Slice index 50; Computed tomography; 512x512 px; Field of view 386x386 mm
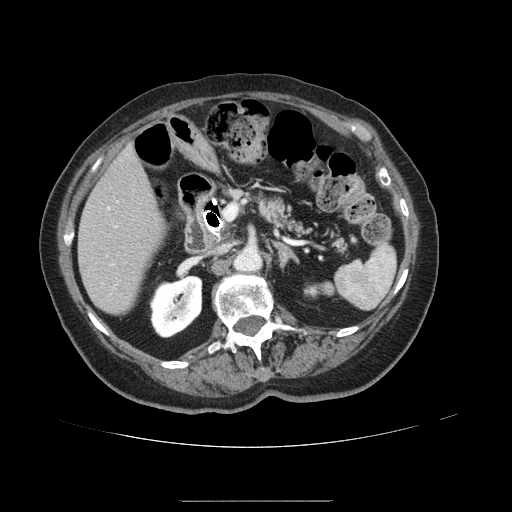

pancreas: 256,193,308,235